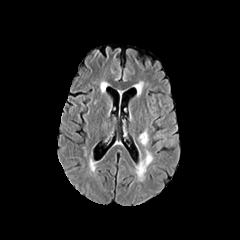
FLAIR MR image.
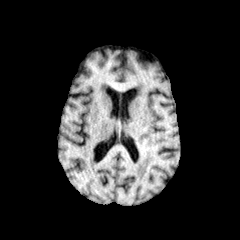
T1-weighted MRI.
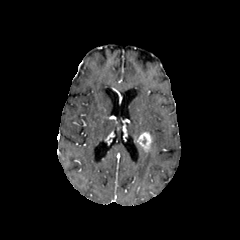
Post-contrast T1-weighted MR of the same slice.
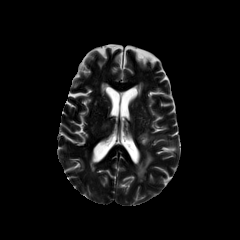
Same slice, T2-weighted MRI.
Enhancing tumor at box(137, 130, 153, 153).
Edema at box(134, 152, 153, 181).